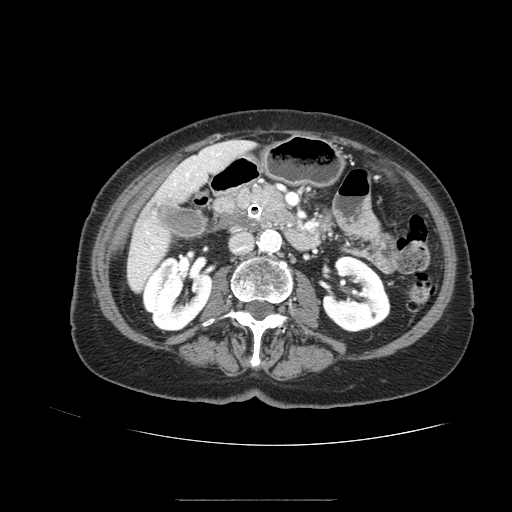

CT image, Abdomen, Image size 512x512
The pancreatic tumor is at <box>262,202,274,219</box>. The pancreas appears at <box>237,185,288,215</box>.